CT. Slice 24/51. 512x512 px.

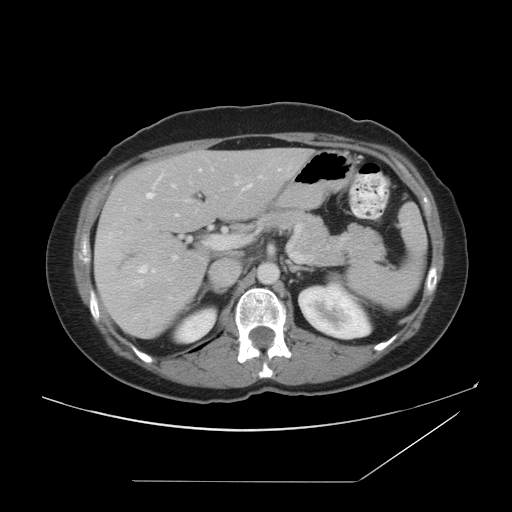
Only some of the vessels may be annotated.
The principal 15 hepatic vessel regions (of 16) appear at 199 169 201 170, 171 184 175 186, 235 182 238 185, 152 269 155 272, 184 199 189 201, 106 237 109 242, 138 265 146 272, 146 193 153 198, 134 279 142 286, 152 172 163 187, 119 231 121 233, 176 214 178 216, 242 184 251 190, 172 255 177 259, 278 168 280 170.